FLAIR MR.
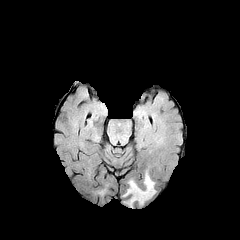
T1-weighted MR image.
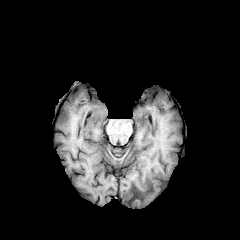
Post-contrast T1-weighted MR image.
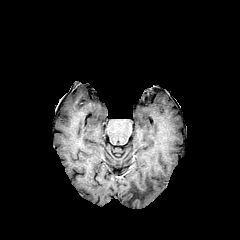
T2-weighted magnetic resonance.
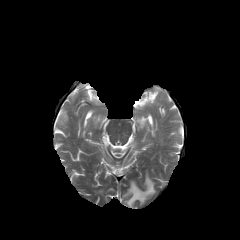
240x240
edema: x1=123 y1=173 x2=155 y2=207